Slice index 393. CT scan slice. Field of view 472 mm wide, 0.80 mm slice spacing.

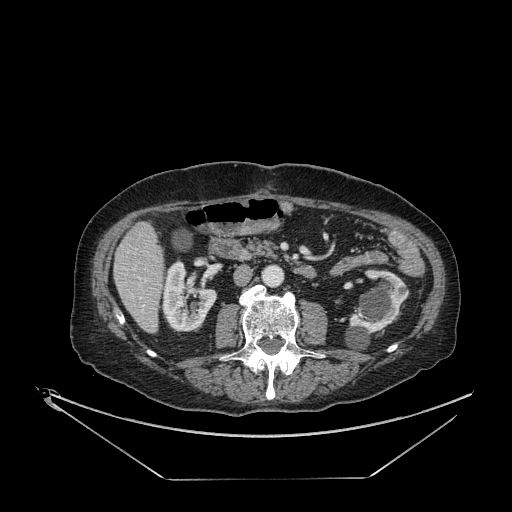
The liver is located at 114,222,163,333. 2 kidney regions appear at 350,270,408,332; 163,262,216,330.